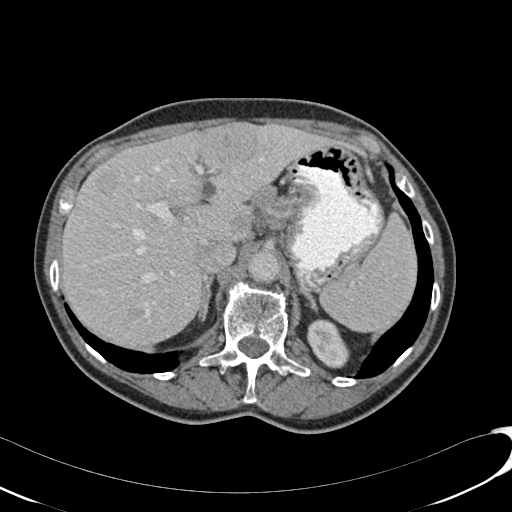 CT image, Liver
The kidney appears at 308:320:347:369. 2 liver regions are located at 217:123:248:126, 61:123:367:346. 4 hepatic lesion regions are bounded by 132:309:140:317, 98:172:112:191, 206:124:258:167, 212:167:221:175.